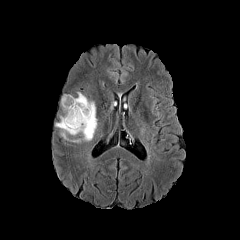
FLAIR MRI.
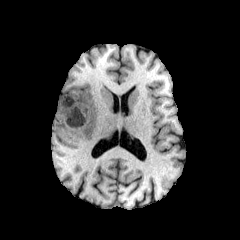
T1-weighted MRI of the same slice.
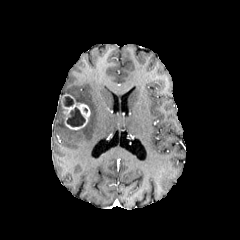
Post-contrast T1-weighted magnetic resonance of the same slice.
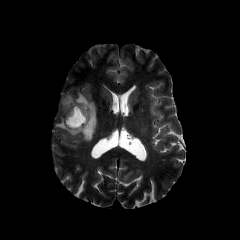
Same slice, T2-weighted magnetic resonance.
{
  "enhancing_tumor": [
    "(61, 94, 89, 129)"
  ],
  "non-enhancing_tumor_core": [
    "(63, 96, 73, 107)",
    "(67, 107, 85, 126)"
  ],
  "edema": [
    "(55, 92, 96, 143)"
  ]
}